Field of view 429 mm wide, 0.70 mm slice spacing, Computed tomography 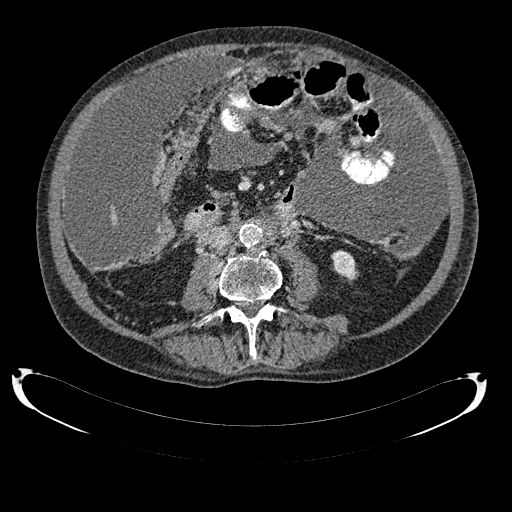

{
  "liver": [
    "bbox=[111, 210, 116, 223]"
  ],
  "kidney": [
    "bbox=[332, 251, 355, 279]"
  ]
}